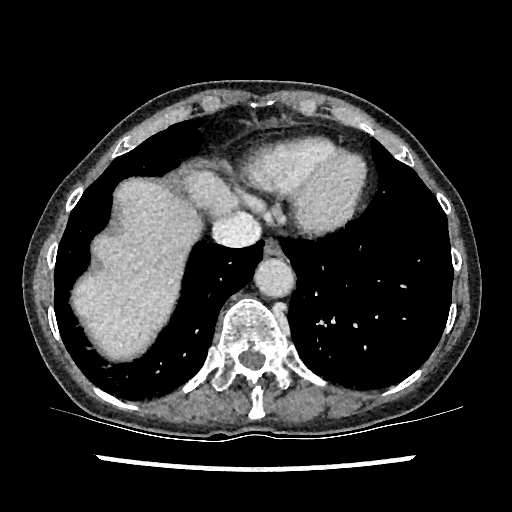
Computed tomography, Abdomen
liver: (73,171,236,357)